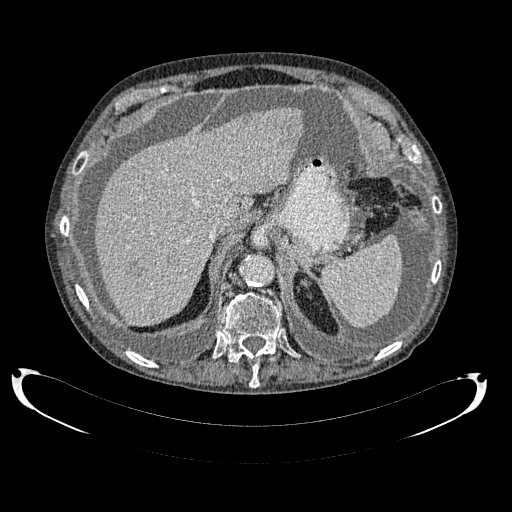 CT; Liver; Image size 512x512

Liver lesion = box=[167, 257, 179, 266]; box=[128, 262, 143, 275]; box=[279, 118, 299, 144].
Liver = box=[94, 106, 302, 325].